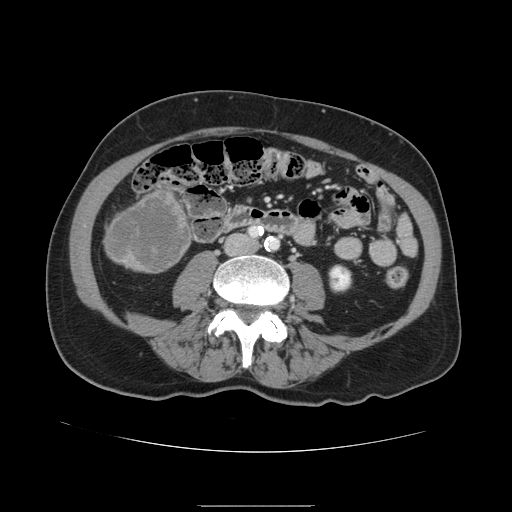
512x512 px | CT image
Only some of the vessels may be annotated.
The liver tumor is at l=109, t=192, r=189, b=271.